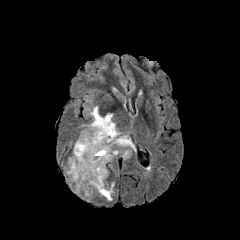
FLAIR MRI.
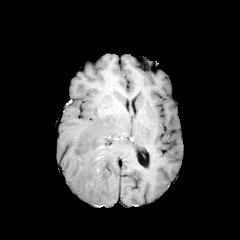
Same slice, T1-weighted MRI.
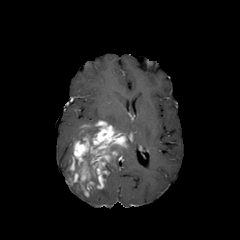
Post-contrast T1-weighted MR of the same slice.
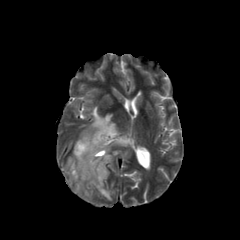
T2-weighted magnetic resonance of the same slice.
Image size 240x240.
Segmented structures:
- edema: l=85, t=106, r=117, b=129; l=121, t=148, r=130, b=159; l=92, t=182, r=114, b=200; l=66, t=157, r=71, b=177; l=128, t=137, r=136, b=151; l=74, t=183, r=82, b=194
- non-enhancing tumor core: l=83, t=153, r=91, b=170; l=70, t=159, r=78, b=180; l=82, t=172, r=99, b=190; l=80, t=127, r=99, b=137
- enhancing tumor: l=69, t=120, r=127, b=188